Head
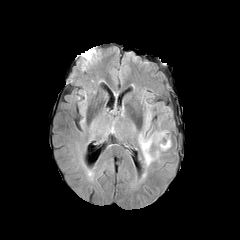
FLAIR MRI.
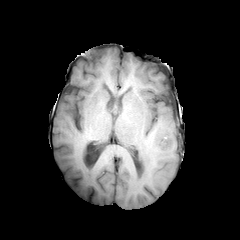
T1-weighted MR image.
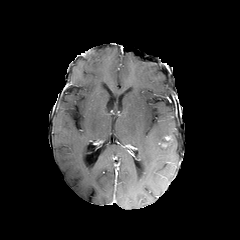
Post-contrast T1-weighted MR of the same slice.
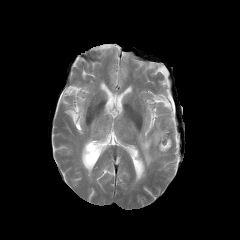
T2-weighted MR.
Edema — (138, 128, 171, 168), (144, 103, 151, 128).